Abdomen, CT 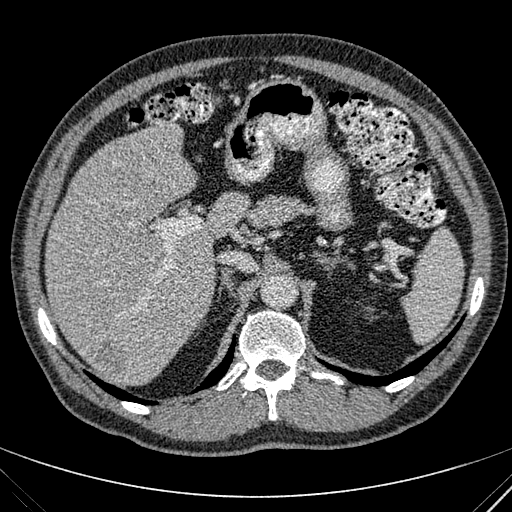

<segmentation>
  <liver>x1=47 y1=124 x2=248 y2=384</liver>
  <focal_liver_lesion>x1=85 y1=333 x2=126 y2=377</focal_liver_lesion>
</segmentation>